Slice 24/40 | MR image | Image width 39 mm | 39x45
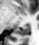 - posterior hippocampus: [18,24,29,35]